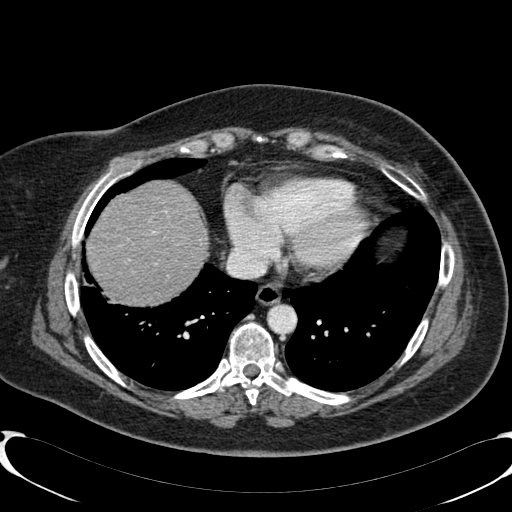
CT image, Image size 512x512

<segmentation>
  <liver>(x1=85, y1=181, x2=207, y2=303)</liver>
</segmentation>